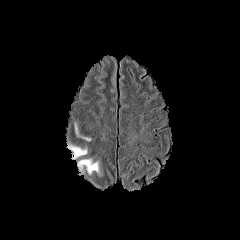
FLAIR MR.
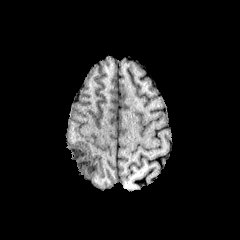
T1-weighted magnetic resonance.
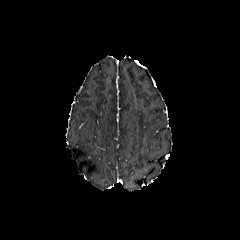
Post-contrast T1-weighted MRI.
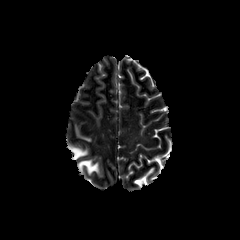
T2-weighted MRI.
2 edema regions are located at bbox=[66, 143, 86, 159]; bbox=[76, 159, 99, 175].